CT slice
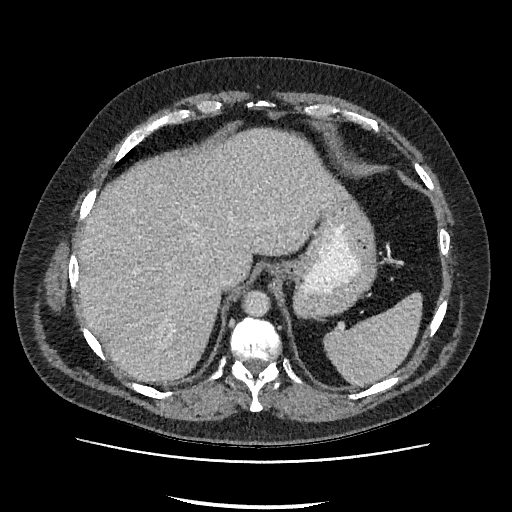 The liver lies within (x1=79, y1=130, x2=347, y2=380).